Slice index 79 | Image size 240x240 | Brain
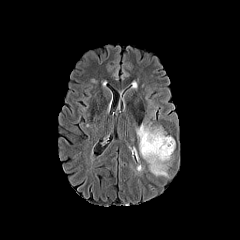
FLAIR MR.
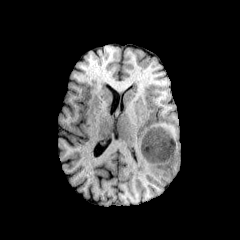
T1-weighted MR.
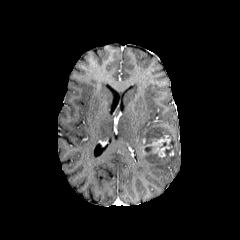
Same slice, post-contrast T1-weighted MRI.
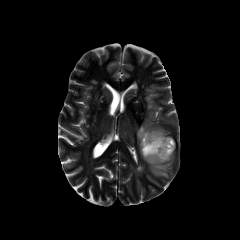
T2-weighted magnetic resonance.
Non-enhancing tumor core: 166:142:173:156.
Enhancing tumor: 139:138:171:157.
Edema: 137:120:162:146, 143:153:170:176.